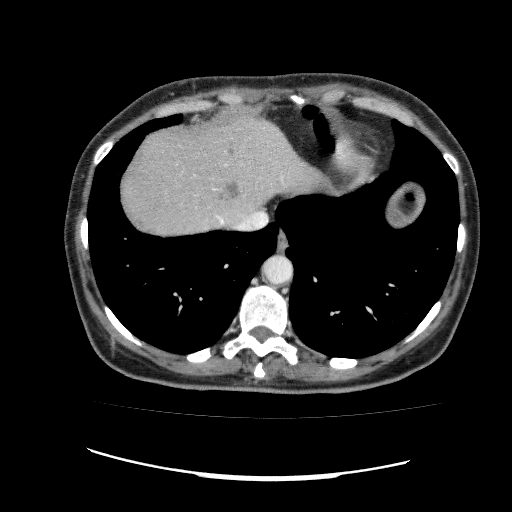
CT; 512x512; Abdomen
The liver is located at [x1=119, y1=118, x2=333, y2=237]. The hepatic lesion lies within [x1=218, y1=180, x2=239, y2=200].